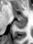
MRI slice, 33x44
The posterior hippocampus lies within box=[15, 18, 26, 28]. The anterior hippocampus lies within box=[13, 11, 25, 17].